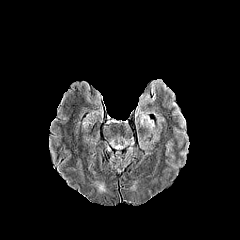
FLAIR MR image.
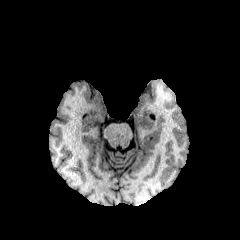
T1-weighted MR of the same slice.
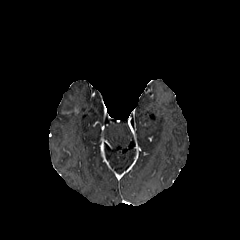
Post-contrast T1-weighted MR of the same slice.
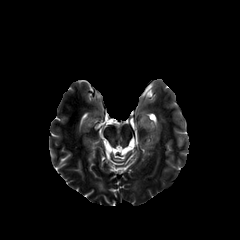
T2-weighted magnetic resonance of the same slice.
Head
Findings:
* edema: 141,116,154,130